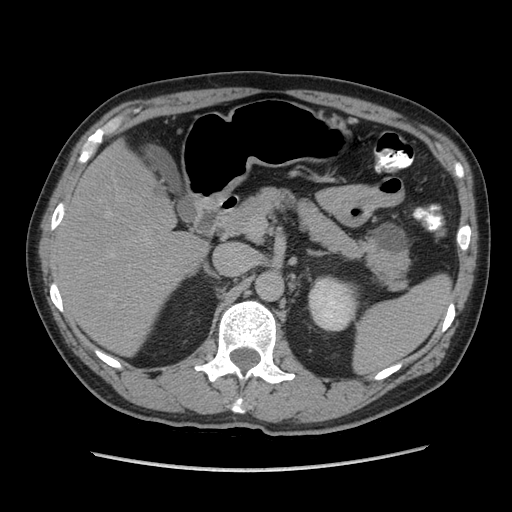

CT image
pancreatic tumor: box=[372, 225, 407, 251] | pancreas: box=[216, 187, 403, 285]